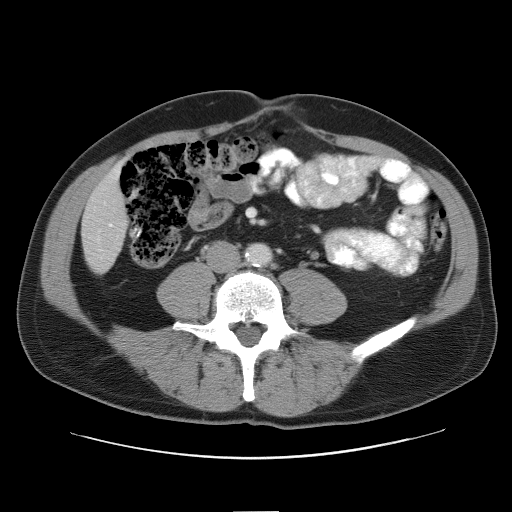
Image size 512x512, CT slice

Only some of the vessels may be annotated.
2 hepatic vessel regions appear at (97, 238, 99, 241), (109, 224, 111, 226).